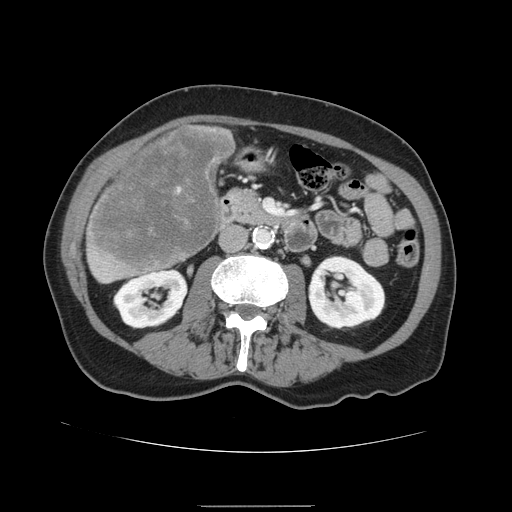

Image size 512x512. Abdomen. CT. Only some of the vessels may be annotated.
The liver tumor is at l=89, t=127, r=233, b=269.